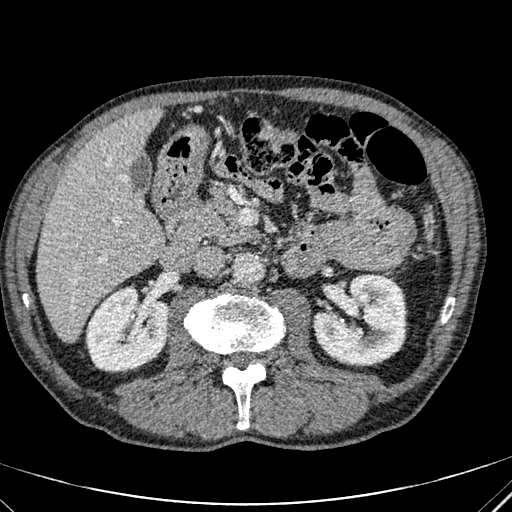
Image size 512x512 | CT slice

The liver is at <bbox>37, 108, 163, 342</bbox>. 2 kidney regions are located at <bbox>315, 275, 404, 363</bbox>, <bbox>87, 288, 167, 370</bbox>.